Image size 512x512; CT slice
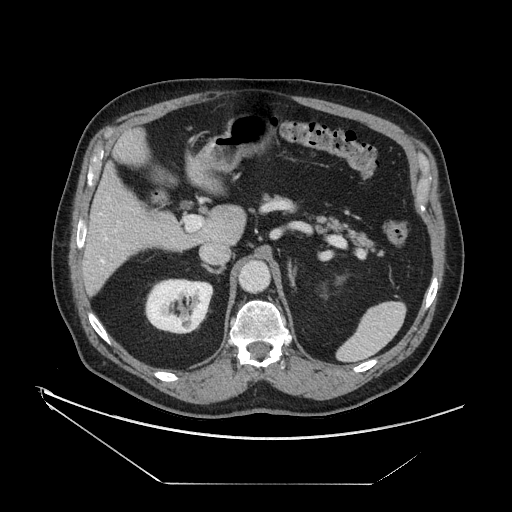 {"pancreas": ["left=310, top=214, right=375, bottom=251"]}